Field of view 240 mm wide, 1.00 mm slice spacing
FLAIR MR image.
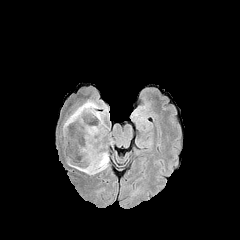
T1-weighted MR image.
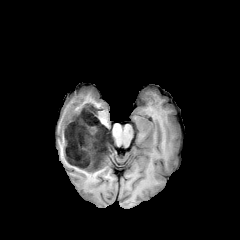
Post-contrast T1-weighted magnetic resonance.
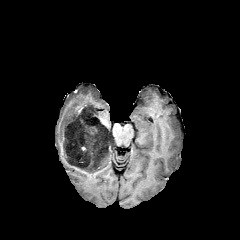
T2-weighted magnetic resonance.
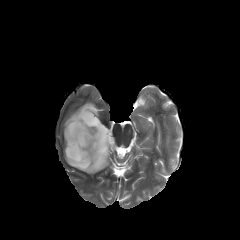
non-enhancing tumor core: <box>65,106,113,169</box> | edema: <box>81,100,103,123</box>, <box>64,107,80,127</box>, <box>68,152,109,174</box>